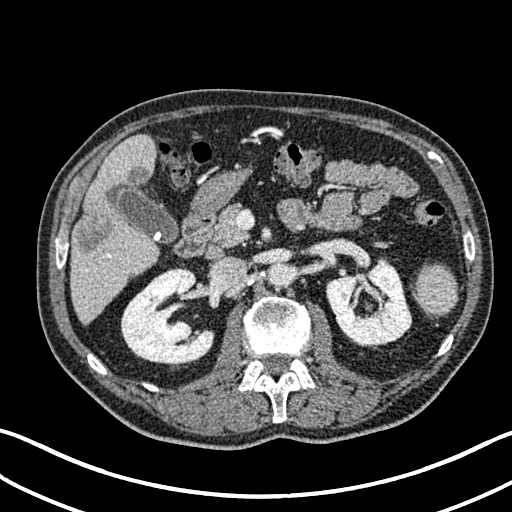 512x512. CT slice.
Segmented structures:
• liver: (71,136,158,323)
• kidney: (327,260,411,344), (352,247,368,266), (121,269,219,363)
• hepatic lesion: (76,202,115,252), (127,166,149,182)